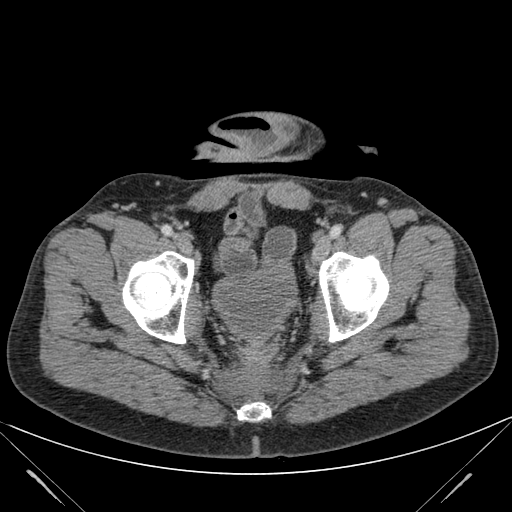
Pelvis | CT

urinary bladder: 212, 257, 298, 339